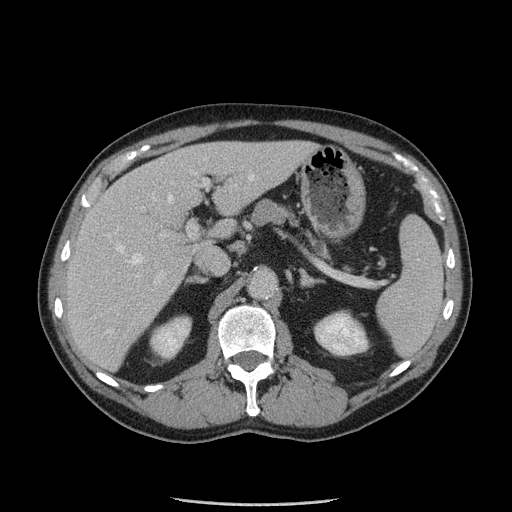

Computed tomography

Pancreas: left=251, top=199, right=334, bottom=261.